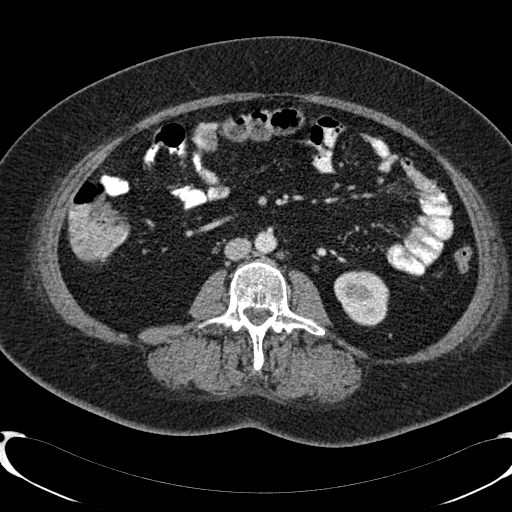 Abdomen; CT
kidney: 335 272 387 324